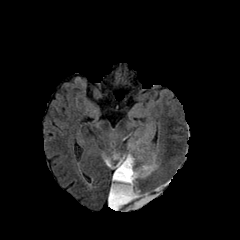
FLAIR MR image.
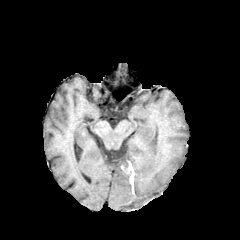
T1-weighted MRI of the same slice.
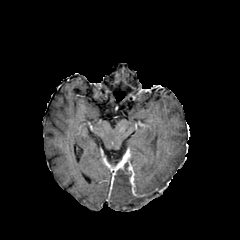
Same slice, post-contrast T1-weighted magnetic resonance.
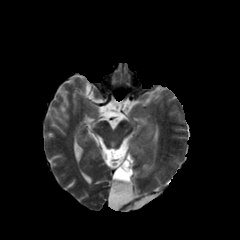
T2-weighted MR.
240x240 px, Brain
The enhancing tumor is bounded by <bbox>105, 149, 133, 185</bbox>. 3 non-enhancing tumor core regions are bounded by <bbox>104, 147, 135, 170</bbox>, <bbox>132, 171, 145, 196</bbox>, <bbox>114, 162, 131, 181</bbox>. The edema is located at <bbox>108, 143, 161, 210</bbox>.